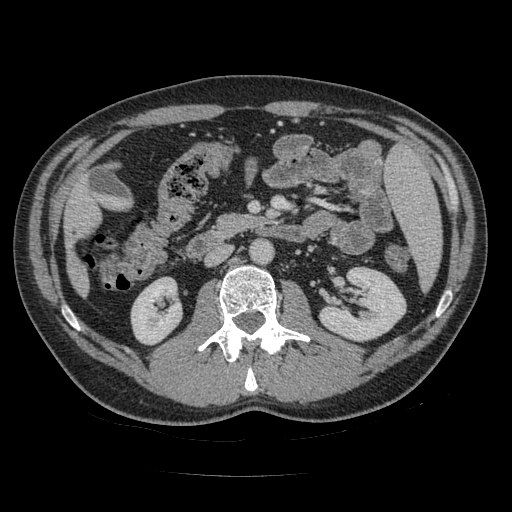

CT scan slice.
Pancreas = x1=273, y1=240, x2=293, y2=249; x1=216, y1=214, x2=265, y2=237.